240x240.
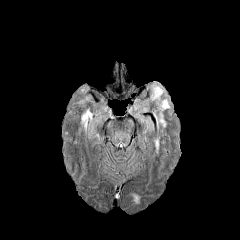
FLAIR MR image.
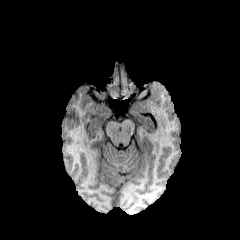
Same slice, T1-weighted MR image.
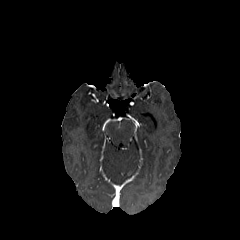
Post-contrast T1-weighted MR image.
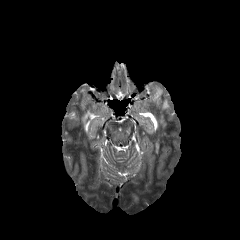
T2-weighted MR.
{
  "edema": [
    "bbox(153, 87, 162, 99)",
    "bbox(81, 109, 97, 130)",
    "bbox(161, 100, 168, 110)"
  ]
}